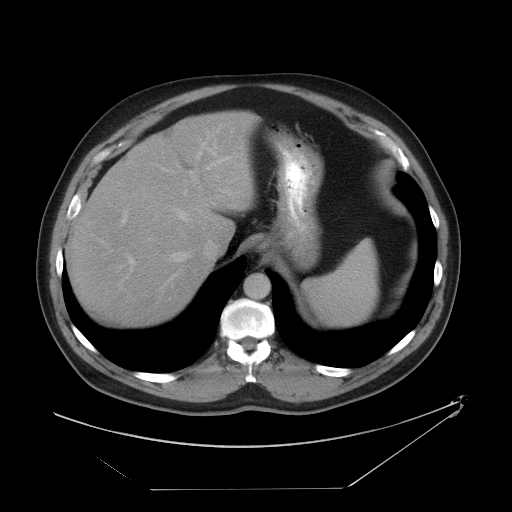

Image size 512x512; CT image

Segmented structures:
* spleen: (left=304, top=242, right=378, bottom=327)